FLAIR MRI.
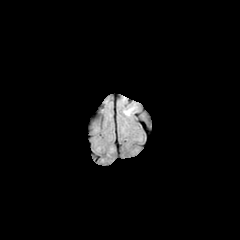
T1-weighted MR.
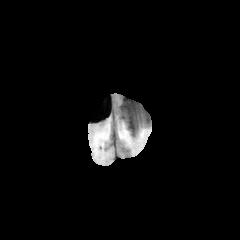
Post-contrast T1-weighted MR.
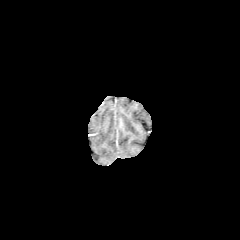
T2-weighted MR image.
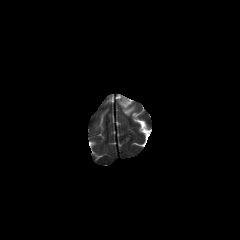
240x240 px
{
  "edema": [
    "(124, 107, 134, 115)"
  ]
}